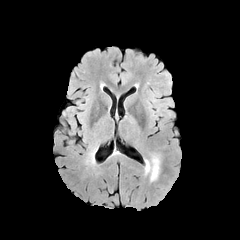
FLAIR MRI.
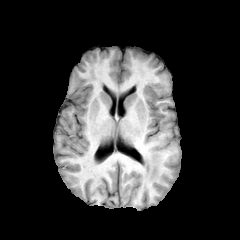
T1-weighted MR image of the same slice.
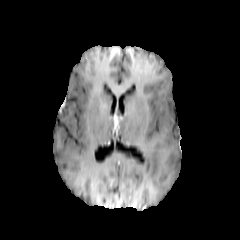
Post-contrast T1-weighted magnetic resonance.
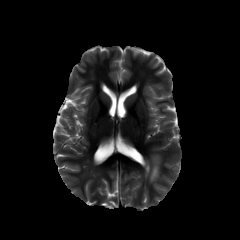
T2-weighted MRI.
240x240 px | Brain
Edema: 144 154 160 181.